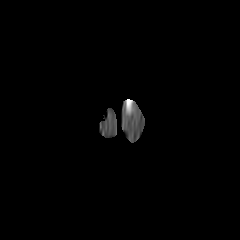
FLAIR magnetic resonance.
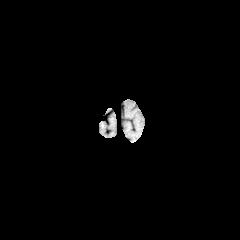
Same slice, T1-weighted MR image.
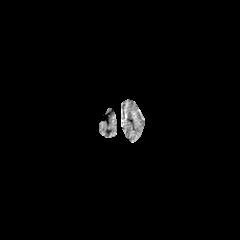
Same slice, post-contrast T1-weighted MR.
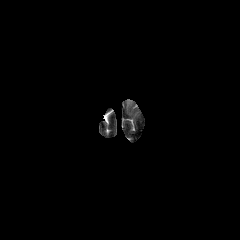
Same slice, T2-weighted MR image.
The edema is at l=126, t=99, r=132, b=114.